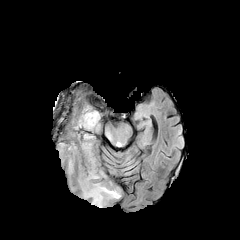
FLAIR MR image.
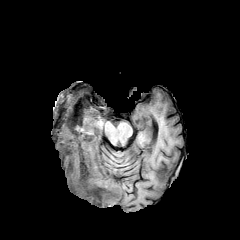
T1-weighted MR image of the same slice.
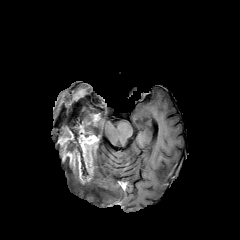
Post-contrast T1-weighted MRI.
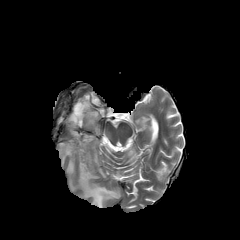
T2-weighted MR.
Findings:
* edema: l=66, t=150, r=121, b=207; l=80, t=104, r=97, b=120; l=88, t=120, r=100, b=133
* non-enhancing tumor core: l=59, t=110, r=93, b=176
* enhancing tumor: l=90, t=113, r=99, b=125; l=60, t=141, r=74, b=167; l=77, t=134, r=97, b=183